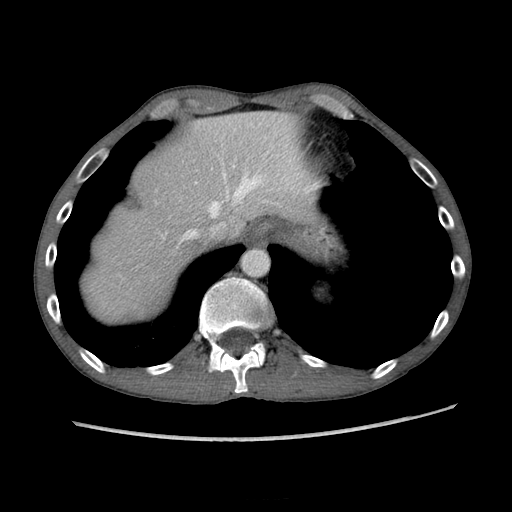
512x512 px, CT image

<segmentation>
  <liver>l=83, t=110, r=317, b=321</liver>
</segmentation>